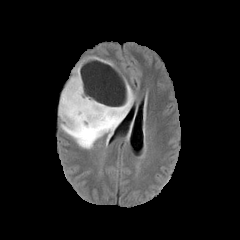
FLAIR MR.
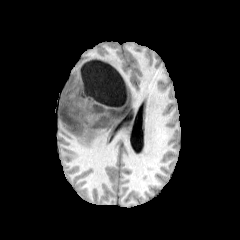
T1-weighted magnetic resonance.
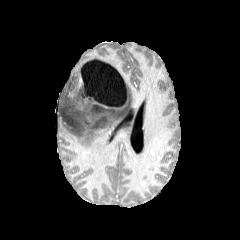
Post-contrast T1-weighted magnetic resonance.
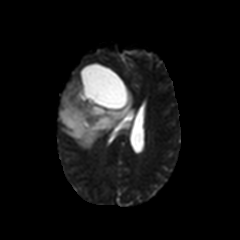
T2-weighted MR image.
Brain
{"edema": ["left=58, top=64, right=135, bottom=149"], "non-enhancing_tumor_core": ["left=60, top=108, right=85, bottom=133", "left=78, top=90, right=125, bottom=127"]}